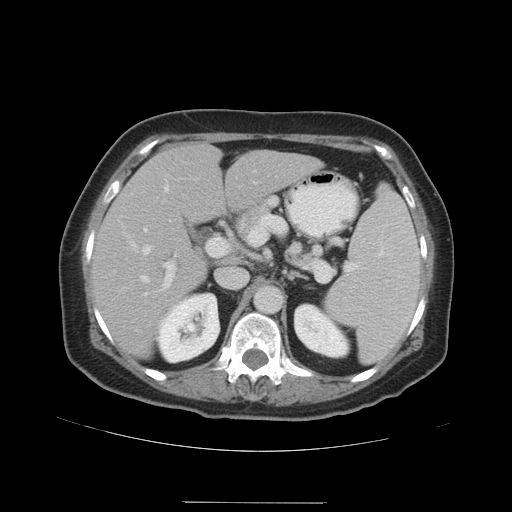

CT slice. Abdomen. 512x512.
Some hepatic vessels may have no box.
<segmentation>
  <hepatic_vessel>{"x1": 164, "y1": 187, "x2": 168, "y2": 191}, {"x1": 254, "y1": 182, "x2": 256, "y2": 183}, {"x1": 131, "y1": 241, "x2": 137, "y2": 251}, {"x1": 143, "y1": 245, "x2": 151, "y2": 253}, {"x1": 143, "y1": 293, "x2": 146, "y2": 294}, {"x1": 163, "y1": 262, "x2": 176, "y2": 287}, {"x1": 144, "y1": 228, "x2": 146, "y2": 231}, {"x1": 141, "y1": 275, "x2": 148, "y2": 282}, {"x1": 191, "y1": 219, "x2": 193, "y2": 220}</hepatic_vessel>
</segmentation>